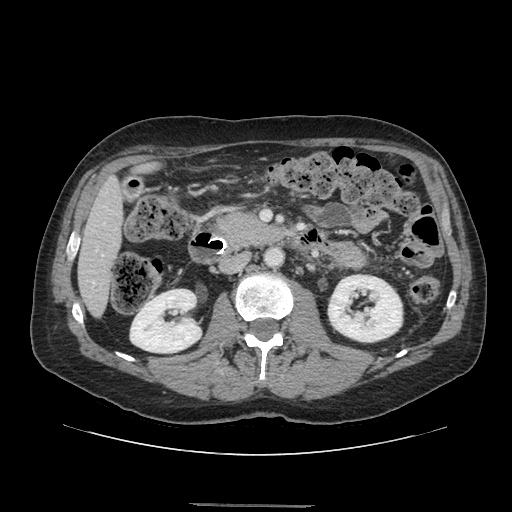 Abdomen; CT image

The pancreas lies within <bbox>215, 213, 280, 251</bbox>.